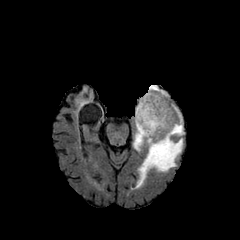
FLAIR MR image.
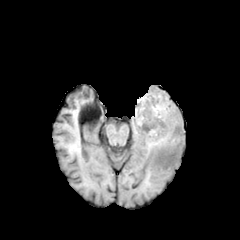
T1-weighted MRI.
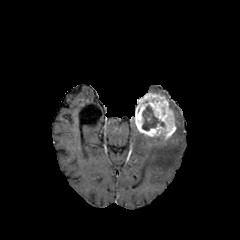
Post-contrast T1-weighted MRI.
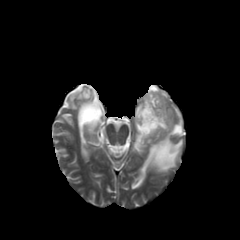
T2-weighted MR image of the same slice.
2 edema regions appear at bbox(133, 103, 184, 188); bbox(148, 85, 167, 96). The enhancing tumor is bounded by bbox(134, 91, 176, 139). The non-enhancing tumor core appears at bbox(142, 105, 158, 130).